512x512, CT image, Pelvis
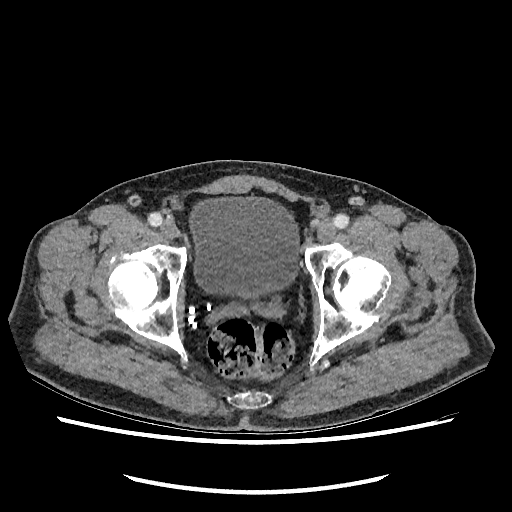
urinary bladder: box(189, 196, 299, 299)